512x512 px; CT image 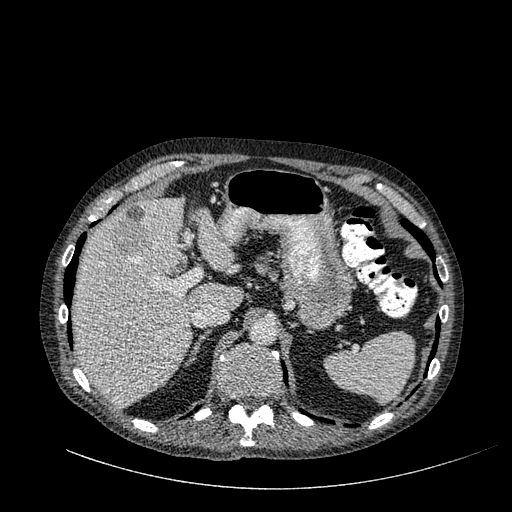 {
  "liver": [
    "(194,210,233,270)",
    "(74,197,243,405)"
  ],
  "focal_liver_lesion": [
    "(110,205,150,258)"
  ]
}